Slice 23/40. Abdomen. CT. Image size 512x512. 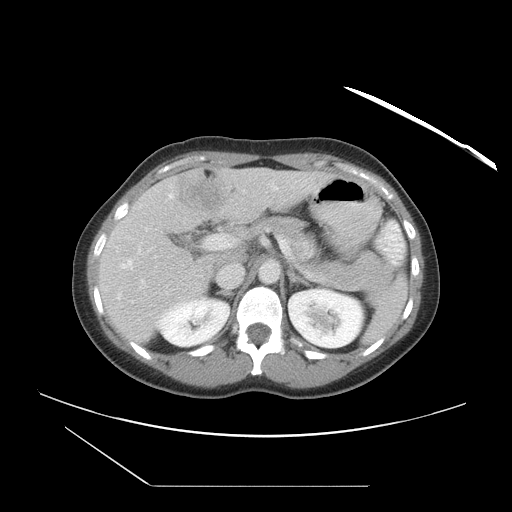 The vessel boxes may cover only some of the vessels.
10 hepatic vessel regions appear at x1=206 y1=235 x2=233 y2=248, x1=166 y1=292 x2=167 y2=294, x1=218 y1=265 x2=242 y2=286, x1=271 y1=183 x2=277 y2=189, x1=117 y1=293 x2=121 y2=299, x1=169 y1=194 x2=173 y2=197, x1=243 y1=190 x2=245 y2=192, x1=141 y1=280 x2=144 y2=282, x1=121 y1=259 x2=132 y2=269, x1=146 y1=228 x2=147 y2=230. The liver tumor is at x1=175 y1=172 x2=230 y2=213.